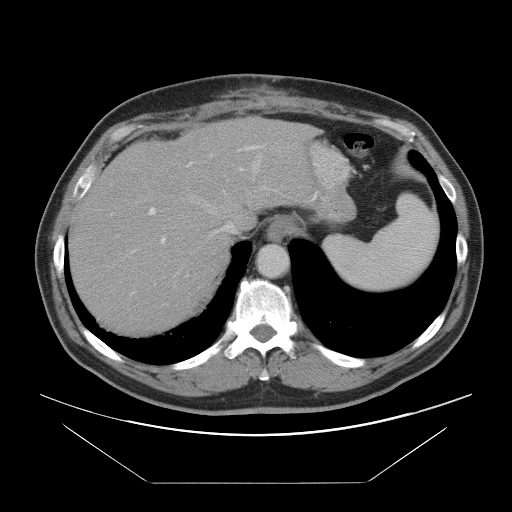

Computed tomography | 512x512
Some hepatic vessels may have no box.
Segmented structures:
• hepatic vessel: [x1=149, y1=208, x2=155, y2=213], [x1=161, y1=237, x2=164, y2=242], [x1=273, y1=189, x2=278, y2=191], [x1=186, y1=273, x2=188, y2=276], [x1=164, y1=304, x2=168, y2=304], [x1=188, y1=162, x2=191, y2=165], [x1=215, y1=230, x2=217, y2=231], [x1=131, y1=292, x2=133, y2=293], [x1=239, y1=148, x2=241, y2=150], [x1=211, y1=154, x2=212, y2=155], [x1=249, y1=146, x2=255, y2=148], [x1=239, y1=167, x2=242, y2=170]